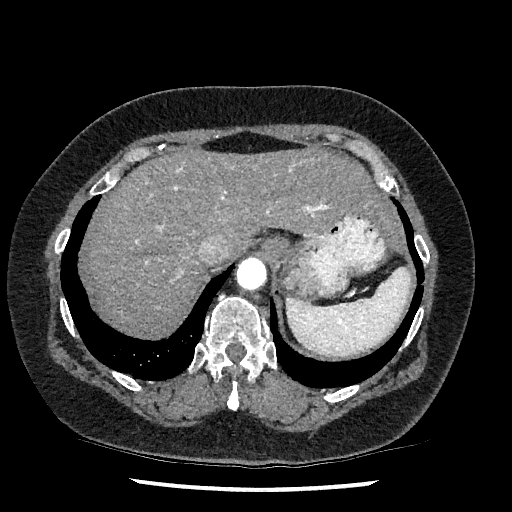 Computed tomography

The liver appears at <box>85,148,405,336</box>.